FLAIR MR.
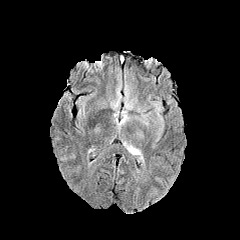
T1-weighted MR image.
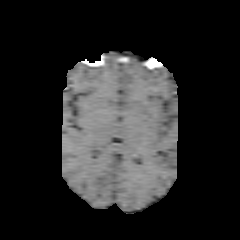
Post-contrast T1-weighted magnetic resonance.
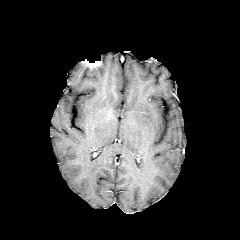
T2-weighted MR image.
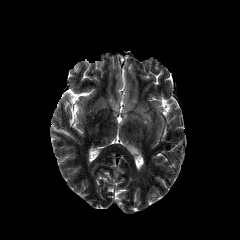
Head
3 edema regions are bounded by l=151, t=101, r=163, b=117; l=123, t=140, r=144, b=163; l=110, t=74, r=150, b=131.